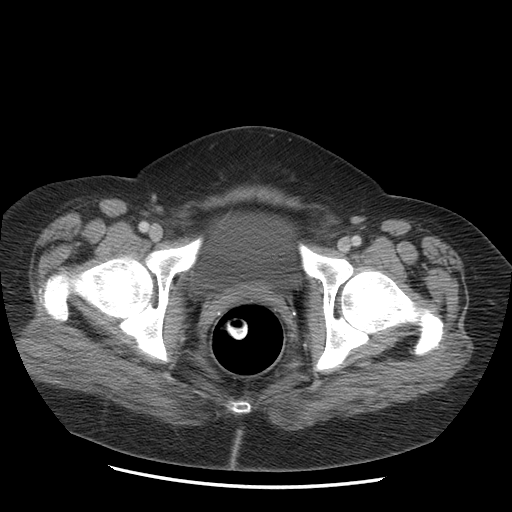

Pelvis, CT scan slice
The urinary bladder is located at (192,212,306,293).